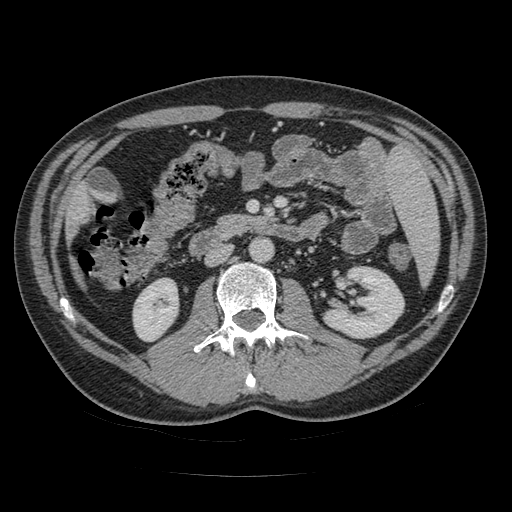
Computed tomography, Abdomen, Image size 512x512
Pancreas: left=220, top=215, right=264, bottom=230.